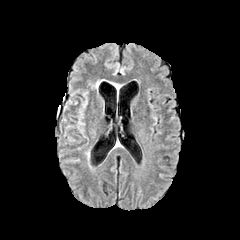
FLAIR magnetic resonance.
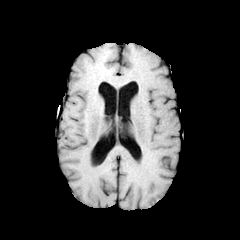
T1-weighted magnetic resonance.
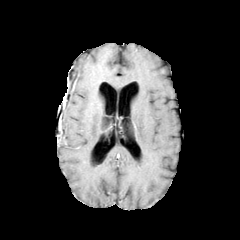
Post-contrast T1-weighted magnetic resonance.
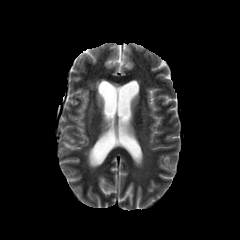
T2-weighted MRI.
Head
Edema at box(60, 116, 70, 131).